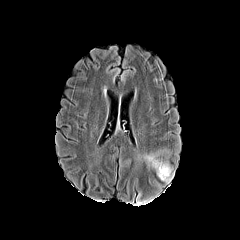
FLAIR MR.
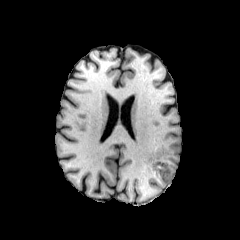
T1-weighted MR of the same slice.
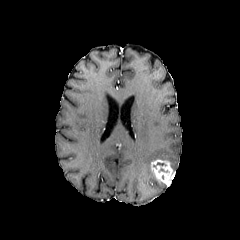
Same slice, post-contrast T1-weighted magnetic resonance.
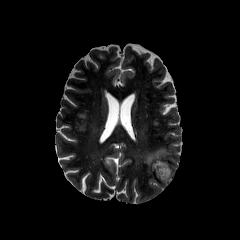
T2-weighted MRI.
Head
- edema: (143,148,166,166)
- enhancing tumor: (150,159,174,183)